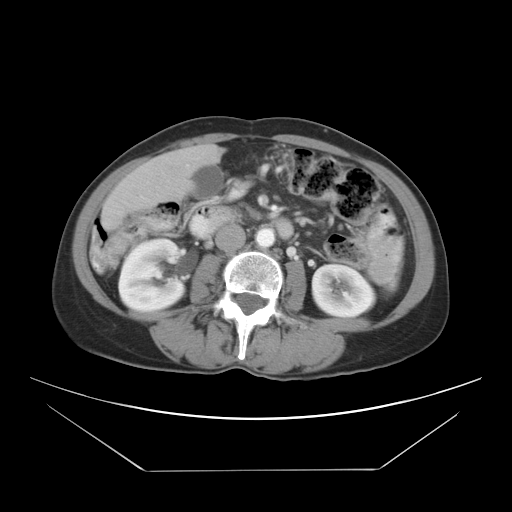 512x512 px. CT image.
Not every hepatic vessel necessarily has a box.
Hepatic vessel at (x1=186, y1=165, x2=188, y2=166), (x1=104, y1=199, x2=120, y2=212), (x1=140, y1=195, x2=151, y2=201), (x1=103, y1=219, x2=109, y2=225), (x1=124, y1=201, x2=132, y2=206).